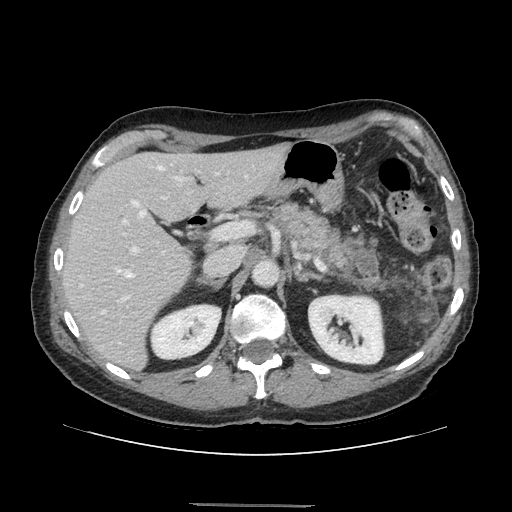
CT slice
The pancreas lies within <bbox>275, 205, 347, 265</bbox>.